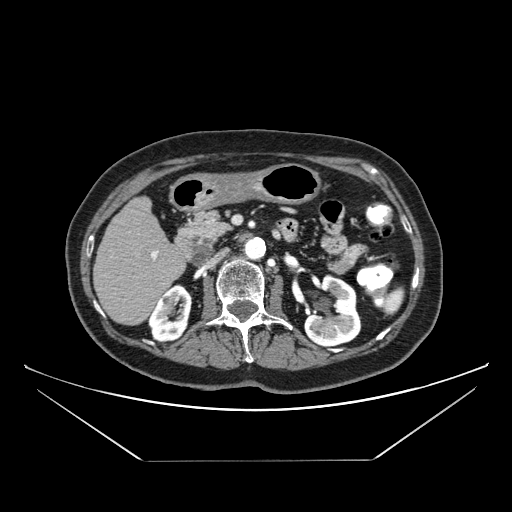 Computed tomography
pancreatic tumor: [x1=189, y1=234, x2=213, y2=264] | pancreas: [x1=175, y1=209, x2=233, y2=263]